Computed tomography

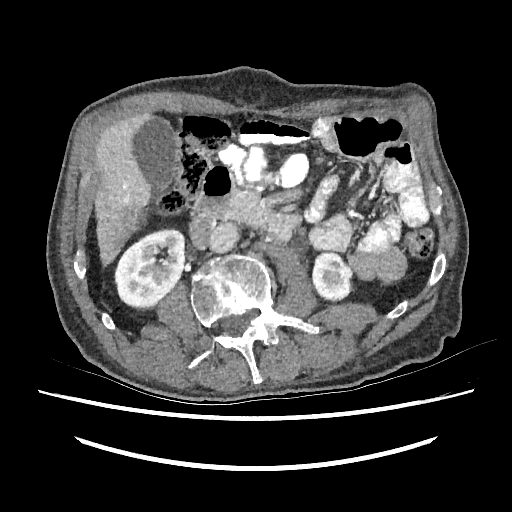
Kidney: bounding box (115,230,184,306), (313,253,351,299).
Liver: bounding box (95,111,152,265).
Liver lesion: bounding box (112,204,139,249), (98,175,104,189).